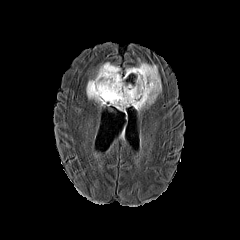
FLAIR MRI.
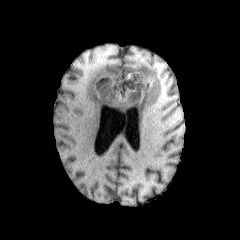
T1-weighted magnetic resonance.
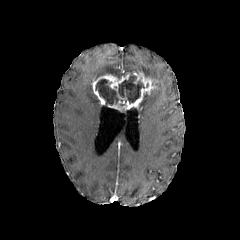
Post-contrast T1-weighted MRI.
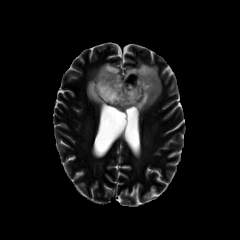
T2-weighted magnetic resonance.
240x240 | Head
Edema: bounding box box(126, 59, 162, 116); box(86, 62, 122, 108).
Non-enhancing tumor core: bounding box box(95, 69, 144, 105).
Enhancing tumor: bounding box box(108, 71, 158, 110); box(91, 79, 105, 105); box(101, 72, 130, 90).